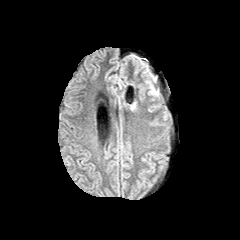
FLAIR MR image.
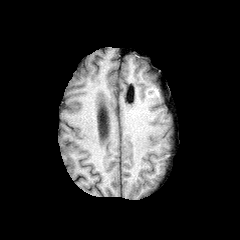
T1-weighted MR.
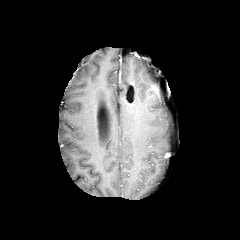
Post-contrast T1-weighted MR image.
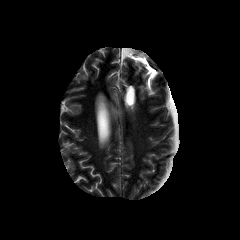
T2-weighted MRI of the same slice.
Image size 240x240. Head.
<segmentation>
  <edema>[143,70,157,95]</edema>
</segmentation>